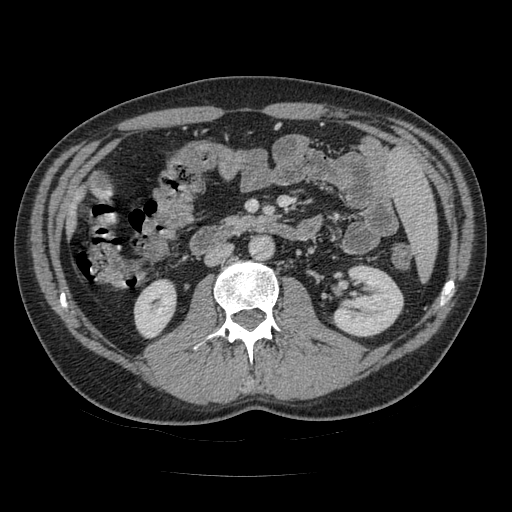 CT | 512x512
<segmentation>
  <pancreas>[x1=229, y1=216, x2=259, y2=222]</pancreas>
</segmentation>